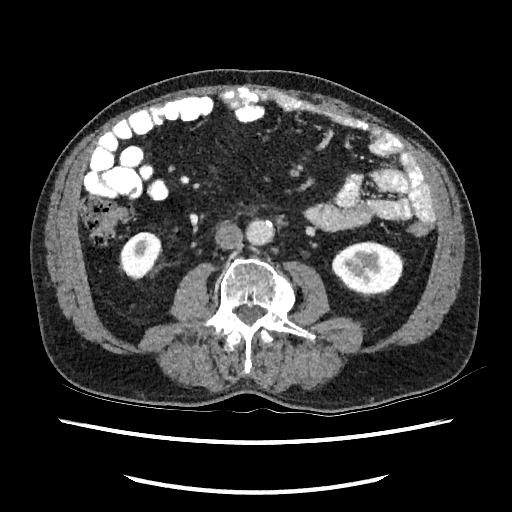
CT scan slice

2 kidney regions appear at 120 232 161 279, 332 241 402 295.